FLAIR magnetic resonance.
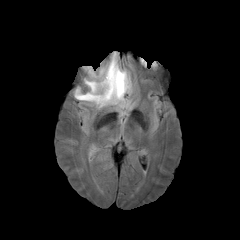
T1-weighted magnetic resonance.
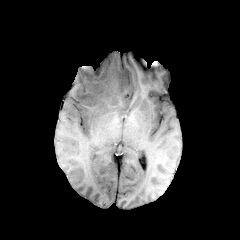
Post-contrast T1-weighted MRI.
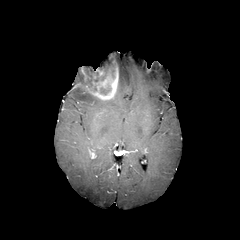
T2-weighted MRI.
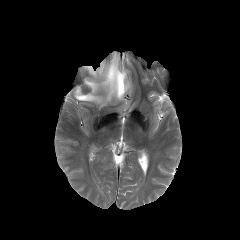
The edema is bounded by 73 51 134 117. 2 non-enhancing tumor core regions are located at 79 55 119 94, 100 87 110 94. The enhancing tumor is located at 88 68 118 100.